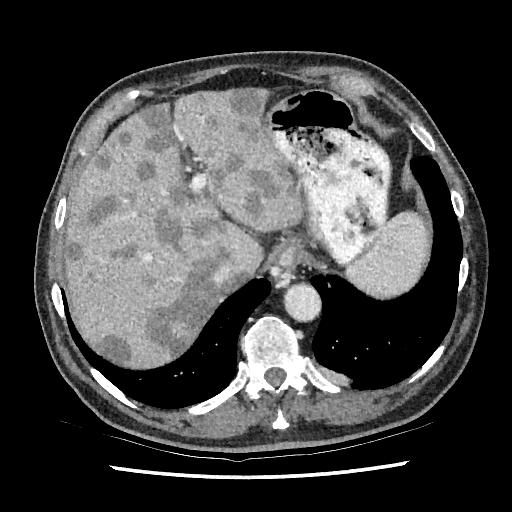

CT slice

- liver: 65, 89, 302, 365; 220, 223, 262, 281
- liver lesion (principal 15 of 16): 204, 112, 221, 132; 193, 93, 207, 107; 242, 159, 296, 220; 139, 104, 177, 152; 230, 89, 267, 142; 115, 131, 132, 144; 146, 208, 231, 356; 207, 151, 244, 197; 168, 184, 189, 205; 96, 335, 130, 362; 111, 243, 137, 261; 95, 145, 111, 170; 66, 236, 82, 262; 80, 197, 121, 228; 136, 160, 154, 182